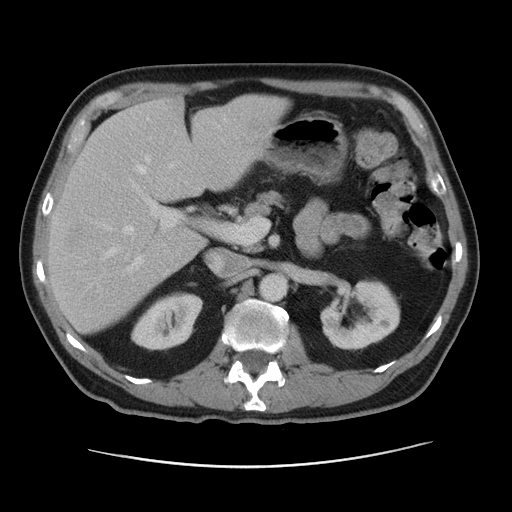 Computed tomography
The liver appears at 48 97 284 331. 2 kidney regions are located at 133 291 201 348, 320 280 400 349.